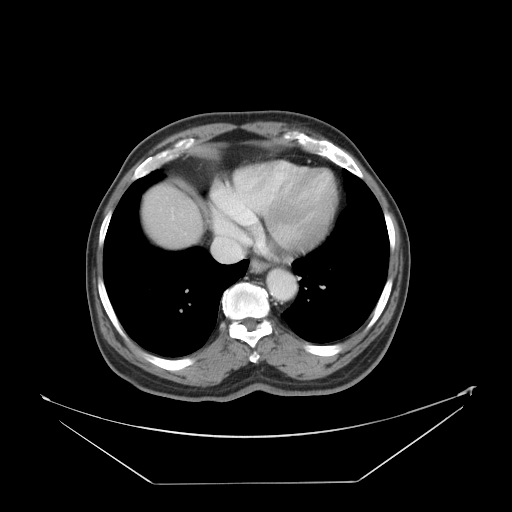 CT scan slice. Abdomen. 512x512 px.

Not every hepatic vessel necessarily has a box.
hepatic vessel: [171,208,174,219], [179,212,183,216], [190,219,191,220]